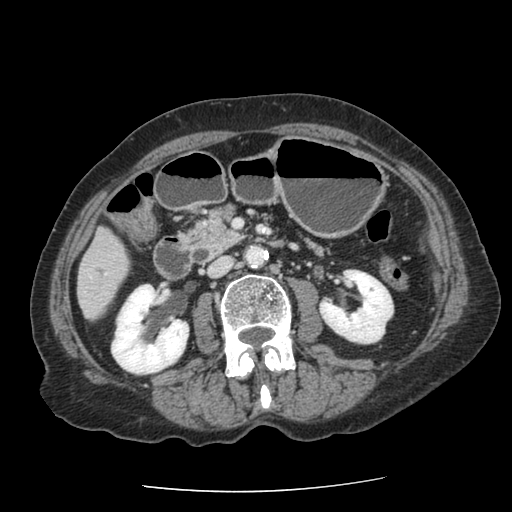 Computed tomography

pancreas:
  - <box>308,242,323,254</box>
  - <box>185,214,242,255</box>